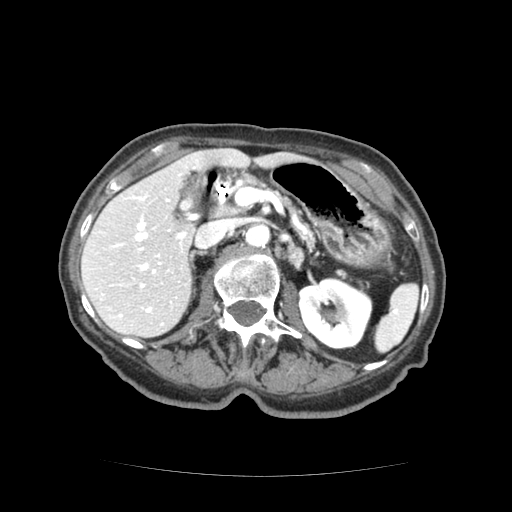

512x512 px, CT, Abdomen

2 pancreas regions are located at (274,191,315,249), (213,201,242,217).